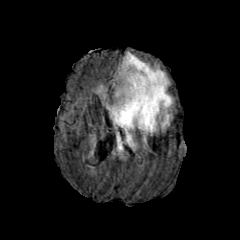
FLAIR magnetic resonance.
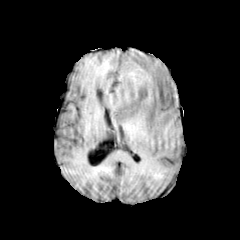
T1-weighted MRI of the same slice.
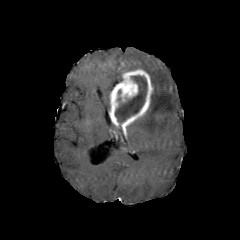
Post-contrast T1-weighted magnetic resonance.
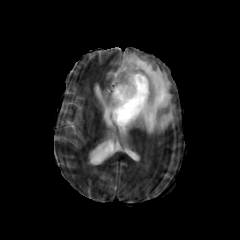
T2-weighted MR of the same slice.
240x240 px, Head
The enhancing tumor lies within rect(109, 69, 153, 127). The non-enhancing tumor core is bounded by rect(115, 75, 147, 123). 3 edema regions are bounded by rect(103, 94, 109, 109); rect(113, 51, 172, 142); rect(116, 134, 123, 151).